Image size 320x320
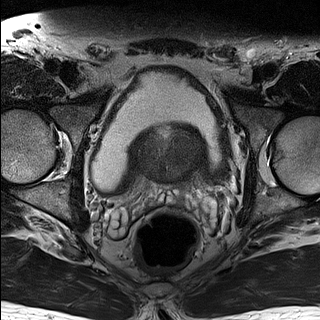
T2-weighted MR image.
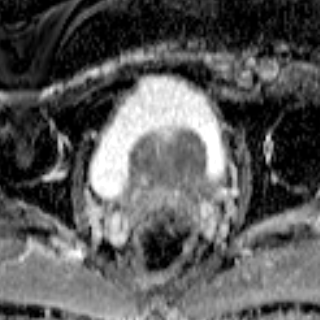
ADC MR image of the same slice.
<segmentation>
  <prostate_transition_zone>l=134, t=126, r=201, b=180</prostate_transition_zone>
</segmentation>